Abdomen | CT slice | Slice index 45 | Image size 512x512 | Image width 376 mm

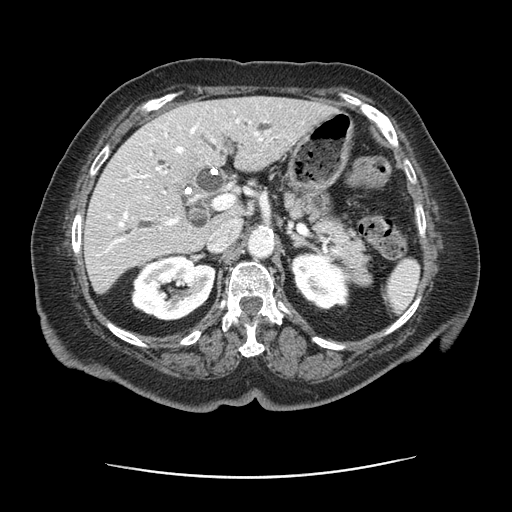

Pancreas = (x1=277, y1=183, x2=372, y2=287).